CT slice. Slice index 37.
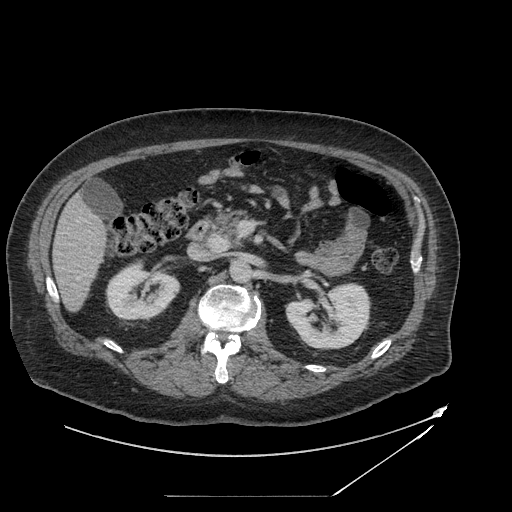

Pancreas at (left=201, top=209, right=247, bottom=251).
Pancreatic tumor at (left=207, top=233, right=230, bottom=252).